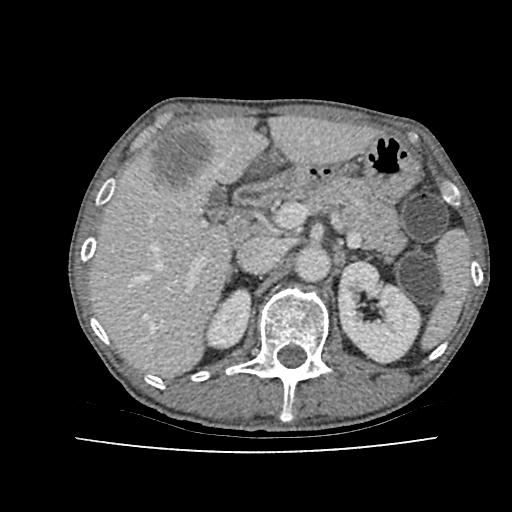
512x512, CT slice
kidney: 208, 291, 249, 346; 339, 262, 419, 361 | focal liver lesion: 149, 126, 214, 191 | liver: 91, 117, 376, 375